Slice index 147, CT scan slice
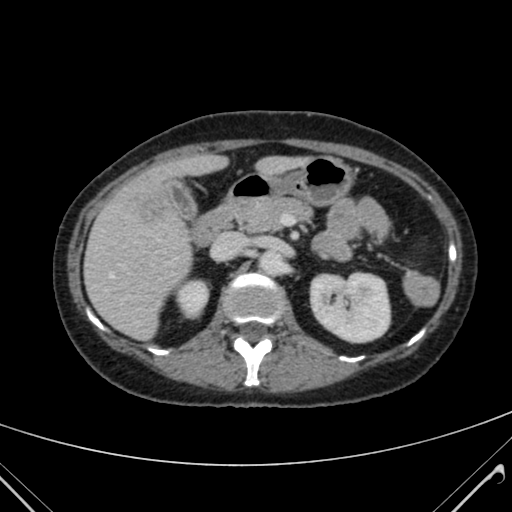
focal liver lesion: <bbox>136, 190, 169, 223</bbox> | kidney: <bbox>181, 282, 205, 312</bbox>, <bbox>311, 274, 389, 341</bbox> | liver: <bbox>259, 158, 284, 172</bbox>, <bbox>82, 153, 224, 339</bbox>